Liver | CT
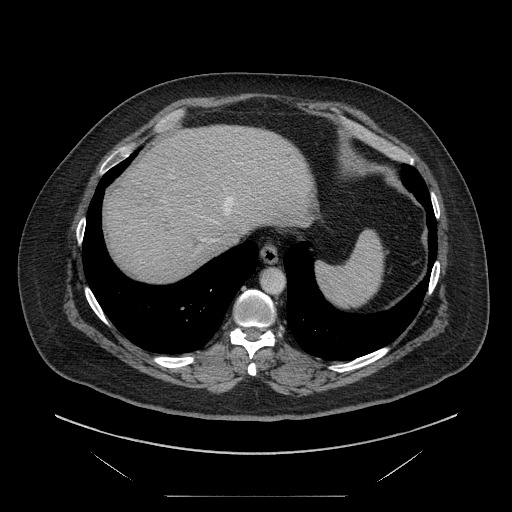
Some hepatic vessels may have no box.
Hepatic vessel — [x1=209, y1=219, x2=218, y2=223], [x1=221, y1=193, x2=237, y2=215], [x1=200, y1=238, x2=218, y2=242].